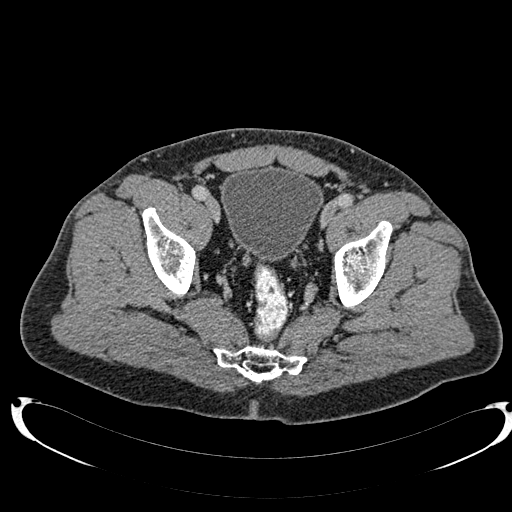
CT image, Pelvis
urinary_bladder:
  - region(222, 164, 323, 262)